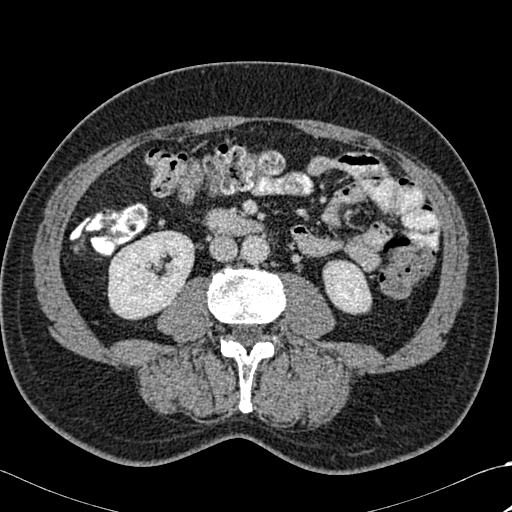 CT image
Annotated regions:
- bone: 221,337,276,412; 208,269,284,332
- kidney: 108,231,193,318; 324,261,370,312